CT slice 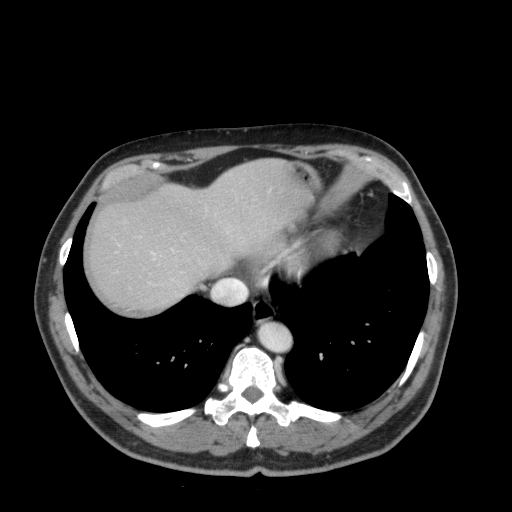

Annotated regions:
• liver: x1=89 y1=160 x2=305 y2=309